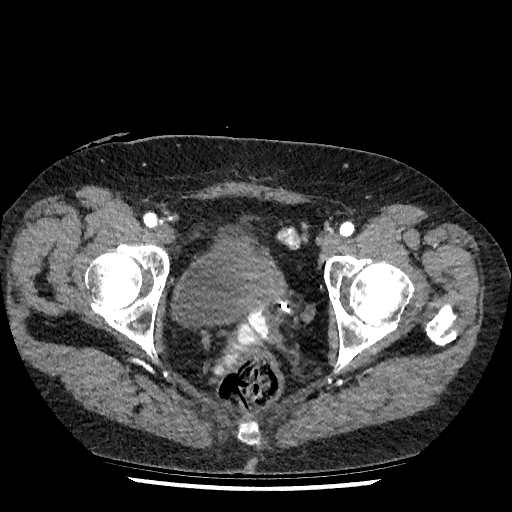 CT. 512x512 px. Lower abdomen.
Segmented structures:
* urinary bladder: [170, 225, 277, 328]